FLAIR MR.
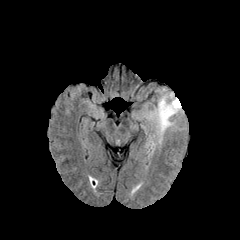
T1-weighted magnetic resonance.
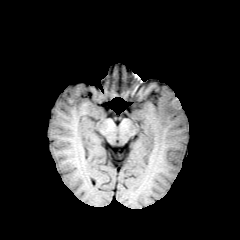
Post-contrast T1-weighted magnetic resonance.
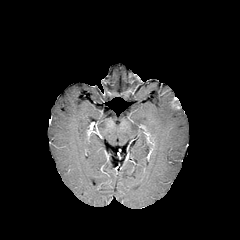
T2-weighted MR image.
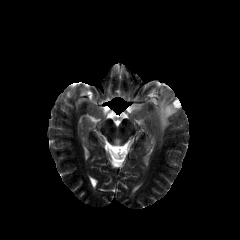
Head, 240x240 px
{
  "edema": [
    "region(133, 87, 186, 142)"
  ],
  "enhancing_tumor": [
    "region(169, 96, 181, 110)"
  ]
}